FLAIR MR image.
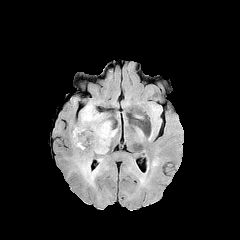
T1-weighted MR image.
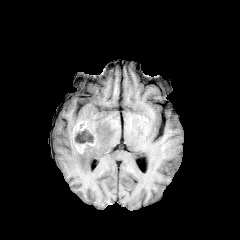
Post-contrast T1-weighted MR.
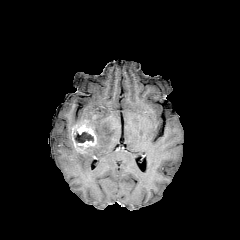
T2-weighted MR.
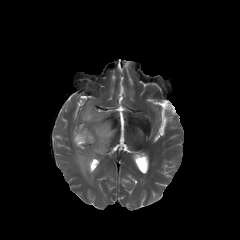
Annotated regions:
• enhancing tumor: (72,123,96,152)
• non-enhancing tumor core: (74,132,93,142)
• edema: (75,99,117,185)